CT 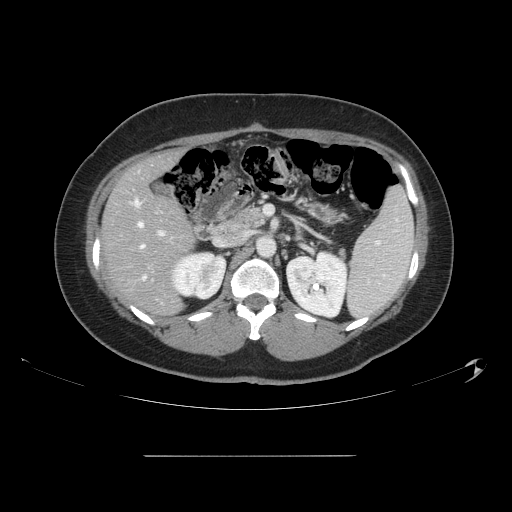 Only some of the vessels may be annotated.
5 hepatic vessel regions appear at 142,276,145,279; 132,199,138,204; 158,231,163,235; 138,222,142,226; 140,245,144,248.